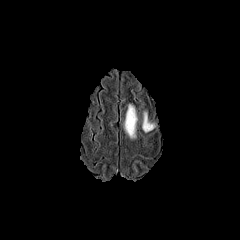
FLAIR MR image.
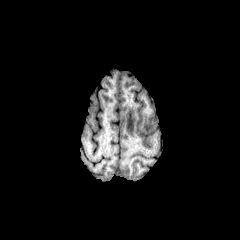
T1-weighted MRI.
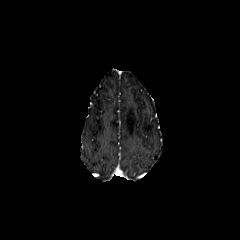
Post-contrast T1-weighted MR image.
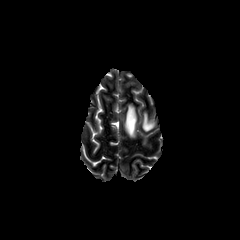
T2-weighted MRI.
Image size 240x240.
2 edema regions appear at region(124, 105, 136, 137); region(142, 119, 152, 132).